Slice index 557 | Computed tomography | Abdomen

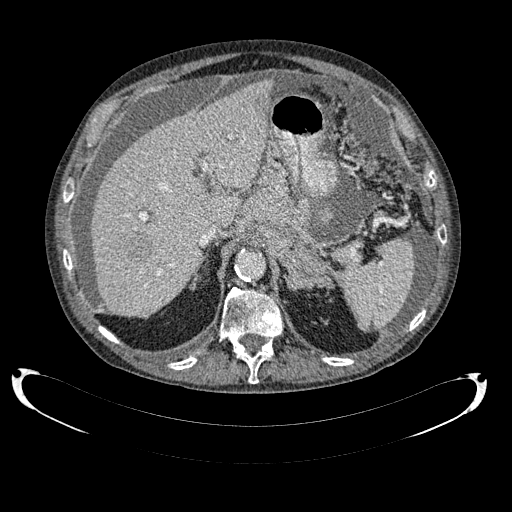

* liver: left=90, top=79, right=273, bottom=316
* focal liver lesion: left=123, top=234, right=150, bottom=262